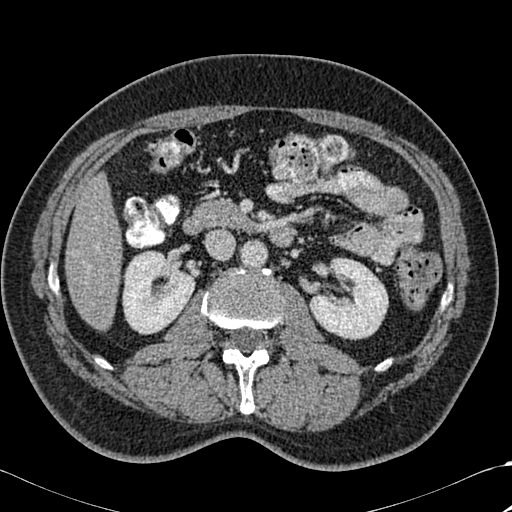 Liver | CT
2 kidney regions appear at <bbox>123, 252, 194, 333</bbox>, <bbox>310, 259, 387, 338</bbox>. 4 bone regions appear at <bbox>201, 269, 282, 333</bbox>, <bbox>100, 360, 109, 368</bbox>, <bbox>223, 337, 268, 413</bbox>, <bbox>49, 278, 58, 291</bbox>. The liver appears at <bbox>66, 175, 121, 328</bbox>.